FLAIR magnetic resonance.
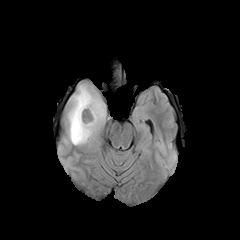
T1-weighted magnetic resonance.
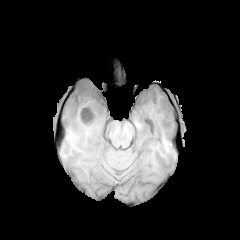
Post-contrast T1-weighted magnetic resonance.
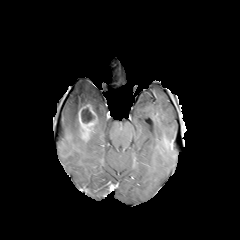
T2-weighted MRI.
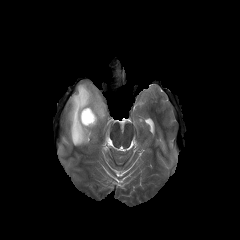
Enhancing tumor: <box>78,109,97,142</box>.
Edema: <box>65,83,106,145</box>.
Non-enhancing tumor core: <box>79,102,97,123</box>.